Brain
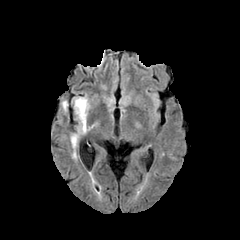
FLAIR MR image.
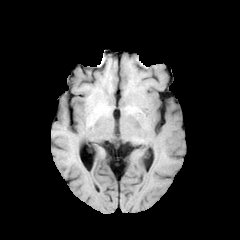
T1-weighted magnetic resonance of the same slice.
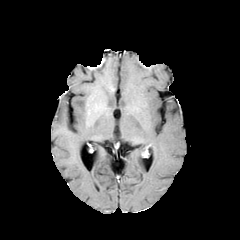
Same slice, post-contrast T1-weighted magnetic resonance.
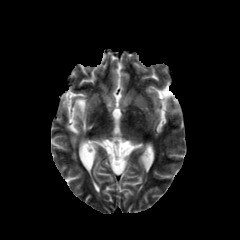
T2-weighted magnetic resonance of the same slice.
edema: (left=62, top=94, right=97, bottom=157)